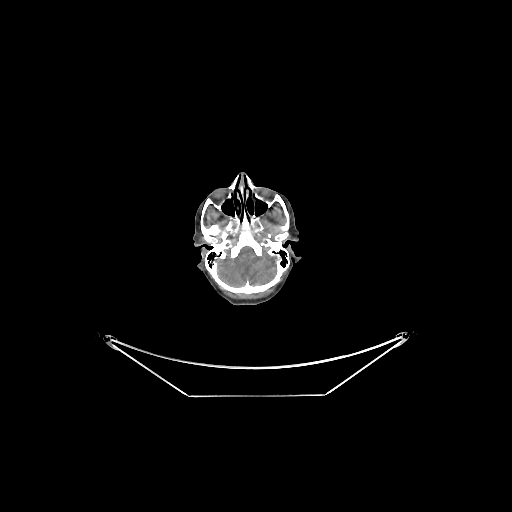 CT image
{
  "brain": [
    "[216, 246, 276, 287]"
  ]
}